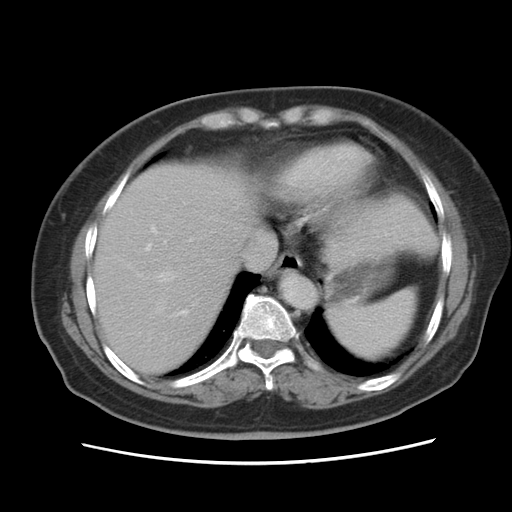

Liver; Image size 512x512; CT

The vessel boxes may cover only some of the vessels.
Hepatic vessel at [139,274,142,276], [174,310,187,315], [160,272,174,281], [146,244,151,250], [248,231,275,270], [208,259,209,261], [151,225,157,233], [164,240,166,243].